CT slice | Abdomen 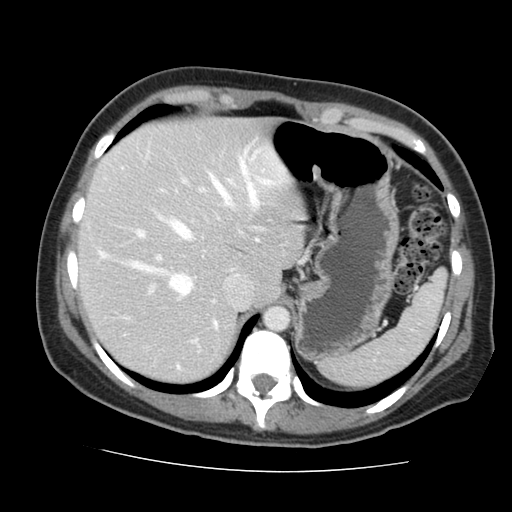

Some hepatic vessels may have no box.
The largest 15 hepatic vessel regions (of 16) are located at 227:179:234:185, 248:150:259:161, 238:148:282:207, 129:261:160:272, 191:339:196:342, 137:230:143:237, 169:275:191:295, 177:366:178:369, 181:179:186:183, 199:188:204:191, 213:321:216:328, 98:250:106:258, 148:287:152:293, 208:173:231:205, 156:256:160:260.